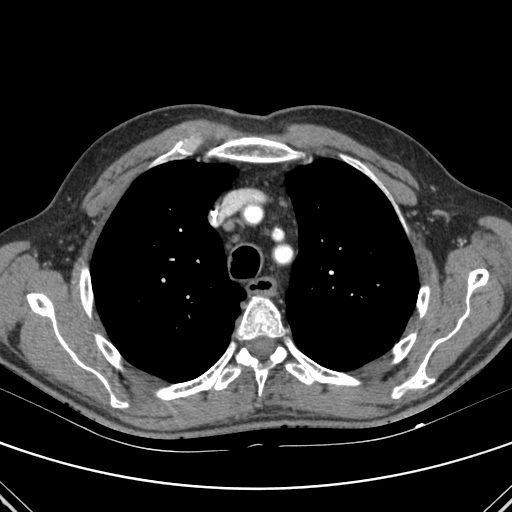

CT scan slice; 512x512
2 lung regions appear at region(286, 158, 418, 370); region(90, 160, 246, 382). 12 bone regions appear at region(207, 137, 298, 162); region(156, 343, 286, 400); region(237, 296, 284, 340); region(27, 293, 128, 407); region(79, 267, 92, 316); region(341, 155, 390, 198); region(94, 334, 121, 368); region(285, 339, 360, 385); region(417, 286, 429, 317); region(393, 333, 416, 362); region(391, 269, 488, 398); region(152, 140, 192, 165).